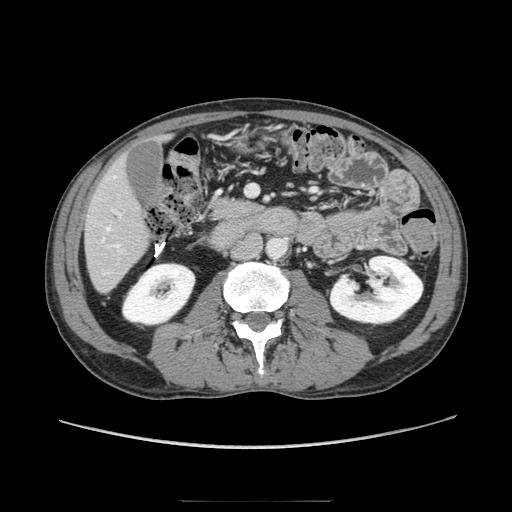

Computed tomography, 512x512 px
pancreas:
  - <box>212,198,261,218</box>